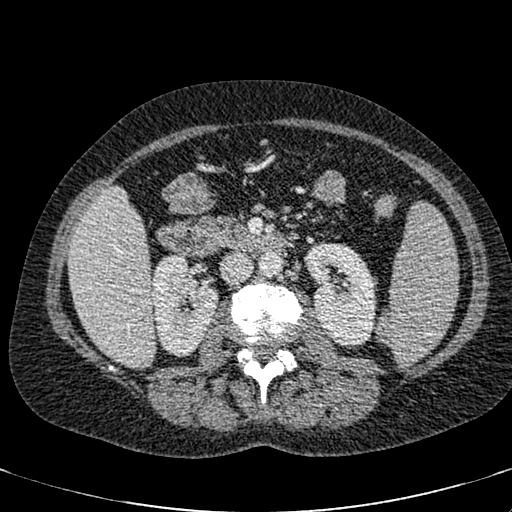 CT scan slice, Abdomen
The liver appears at 68, 188, 154, 365. 2 kidney regions appear at 306, 244, 375, 345; 152, 254, 217, 355.